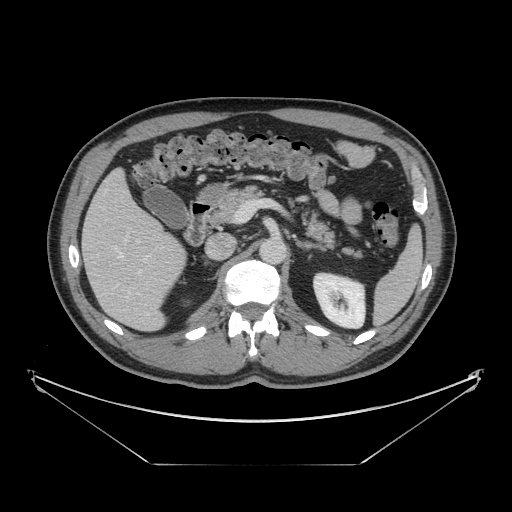 Abdomen, Image size 512x512, Computed tomography

<segmentation>
  <pancreas>left=290, top=202, right=340, bottom=248; left=212, top=186, right=264, bottom=224; left=343, top=248, right=361, bottom=258</pancreas>
</segmentation>